FLAIR magnetic resonance.
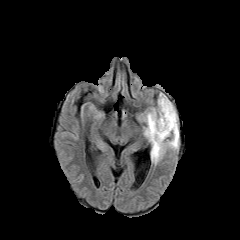
T1-weighted MR.
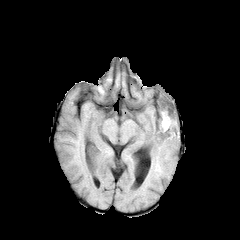
Post-contrast T1-weighted MR.
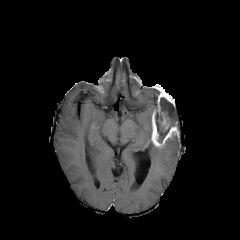
T2-weighted MRI.
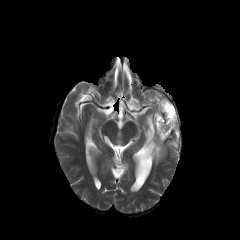
240x240 px; Head
{"enhancing_tumor": ["(150,86,178,147)"], "edema": ["(150,132,180,164)", "(143,107,153,144)"], "non-enhancing_tumor_core": ["(155,97,178,142)"]}